Image width 370 mm; Slice 633/671; Image size 512x512; Computed tomography

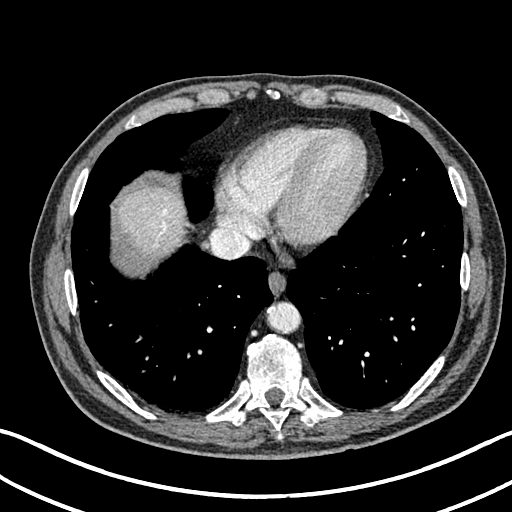

{"liver": ["<box>118,188,182,258</box>"]}